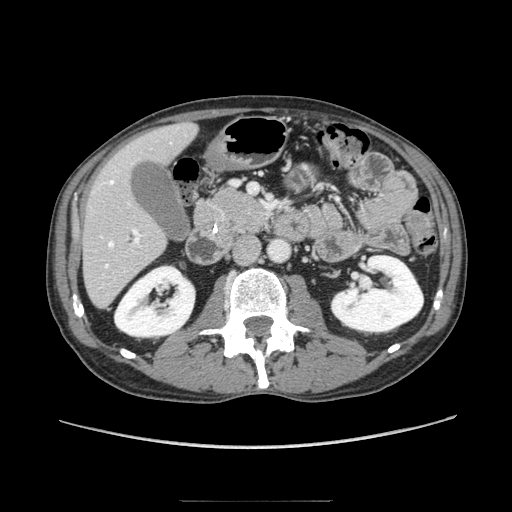
CT slice. 512x512 px.
{
  "pancreas": [
    "rect(195, 188, 266, 242)"
  ]
}